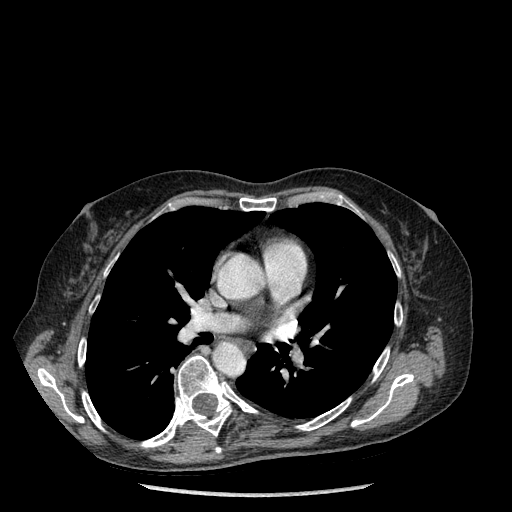

Computed tomography | Thorax

Segmented structures:
• lung: left=85, top=206, right=264, bottom=439; left=236, top=202, right=396, bottom=418
• bone: left=37, top=368, right=84, bottom=422; left=337, top=195, right=359, bottom=214; left=82, top=391, right=104, bottom=430; left=78, top=338, right=86, bottom=366; left=104, top=256, right=117, bottom=276; left=296, top=397, right=351, bottom=430; left=372, top=347, right=389, bottom=381; left=388, top=252, right=400, bottom=276; left=239, top=197, right=276, bottom=211; left=351, top=373, right=413, bottom=426; left=394, top=303, right=402, bottom=325; left=167, top=203, right=174, bottom=210; left=89, top=296, right=99, bottom=312; left=140, top=355, right=257, bottom=447